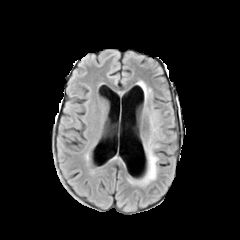
FLAIR MR.
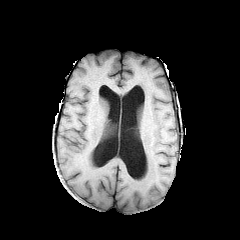
T1-weighted MR image.
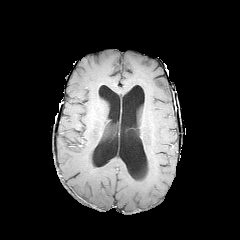
Post-contrast T1-weighted MR image.
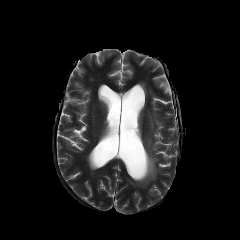
T2-weighted magnetic resonance.
2 edema regions are located at 150:116:159:139, 139:138:159:185.